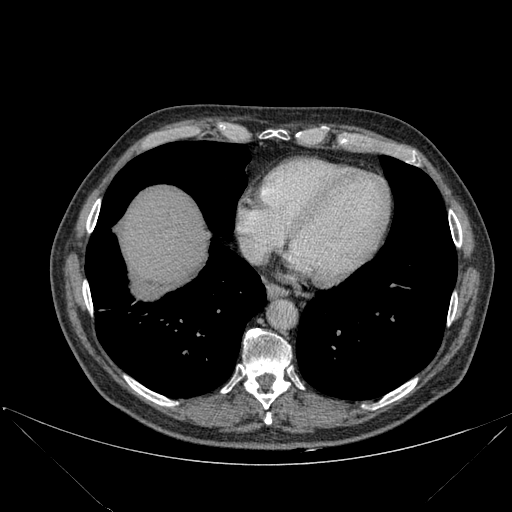

512x512 px | Computed tomography | Liver

{"liver": ["region(117, 186, 209, 284)"], "bone": ["region(124, 376, 173, 405)", "region(447, 293, 457, 325)", "region(86, 199, 100, 232)", "region(264, 413, 271, 424)", "region(238, 328, 290, 408)", "region(449, 210, 461, 246)", "region(373, 378, 417, 409)", "region(265, 130, 285, 138)", "region(82, 281, 92, 312)"], "lung": ["region(296, 155, 456, 399)", "region(85, 141, 266, 397)"]}